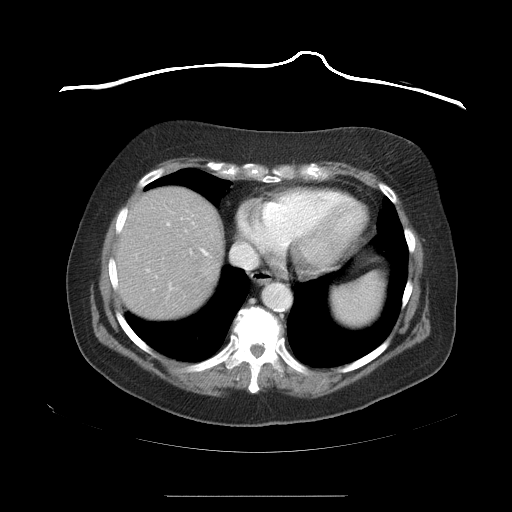
Abdomen | 512x512 px | Computed tomography

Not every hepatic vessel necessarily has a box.
Hepatic vessel = 201:249:207:255, 146:269:148:271, 167:224:169:225, 169:283:171:289, 189:250:190:253.